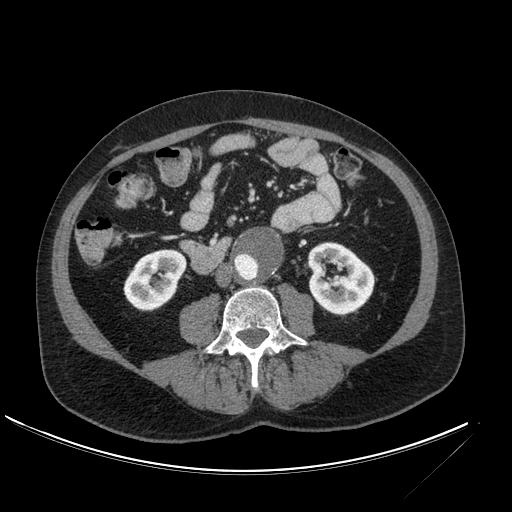

Abdomen, Image size 512x512, CT image
Kidney = region(124, 250, 185, 309); region(309, 243, 373, 313).